CT scan slice; Slice 269/536

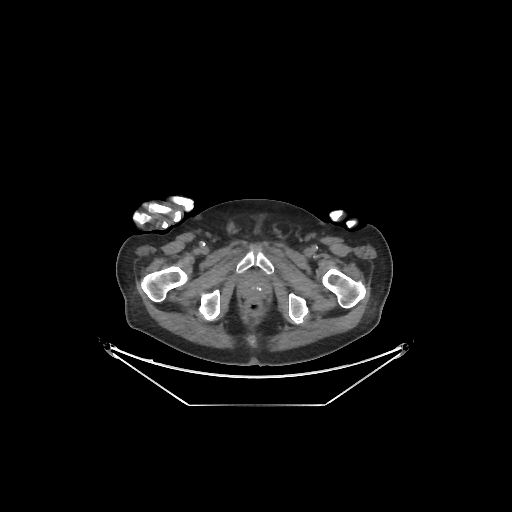
• bone: x1=174, y1=211, x2=180, y2=221; x1=141, y1=266, x2=187, y2=301; x1=322, y1=267, x2=365, y2=307; x1=288, y1=293, x2=307, y2=323; x1=133, y1=213, x2=151, y2=223; x1=199, y1=290, x2=219, y2=320; x1=236, y1=251, x2=273, y2=273; x1=330, y1=210, x2=342, y2=220; x1=145, y1=204, x2=171, y2=212; x1=172, y1=197, x2=192, y2=210